CT scan slice; Slice index 52; Abdomen

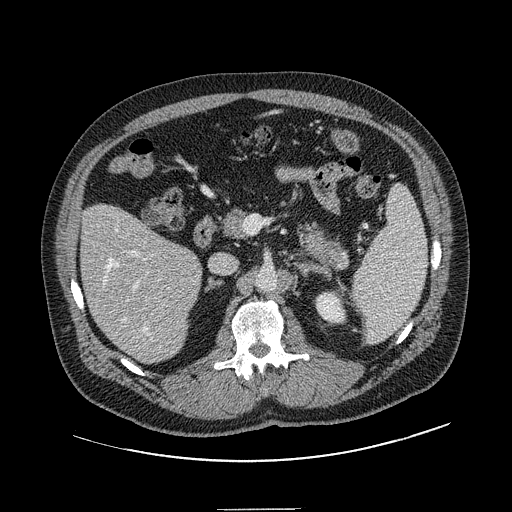
The pancreatic tumor is located at (left=315, top=242, right=340, bottom=264). 2 pancreas regions appear at (left=300, top=224, right=349, bottom=270), (left=223, top=210, right=245, bottom=238).